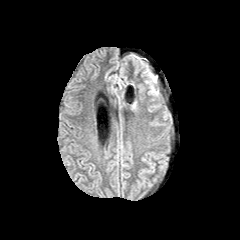
FLAIR MRI.
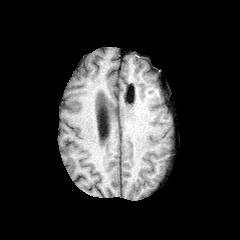
Same slice, T1-weighted MR image.
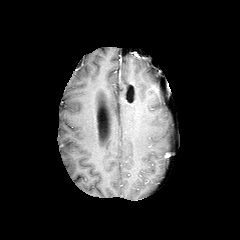
Post-contrast T1-weighted MR.
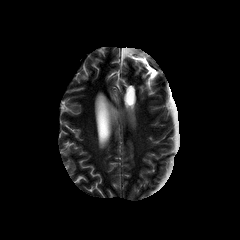
T2-weighted MR image.
edema:
  - region(144, 72, 156, 93)